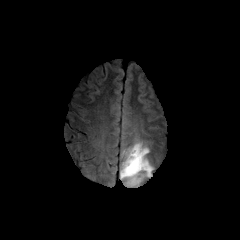
FLAIR MRI.
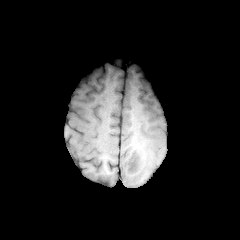
T1-weighted magnetic resonance.
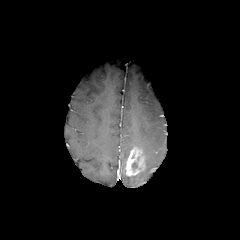
Post-contrast T1-weighted MRI.
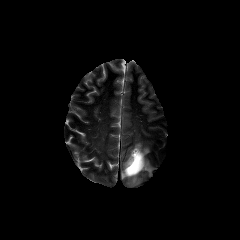
T2-weighted magnetic resonance.
The edema is bounded by <bbox>119, 140, 154, 186</bbox>. The enhancing tumor lies within <bbox>123, 148, 145, 176</bbox>. The non-enhancing tumor core is bounded by <bbox>132, 156, 139, 170</bbox>.